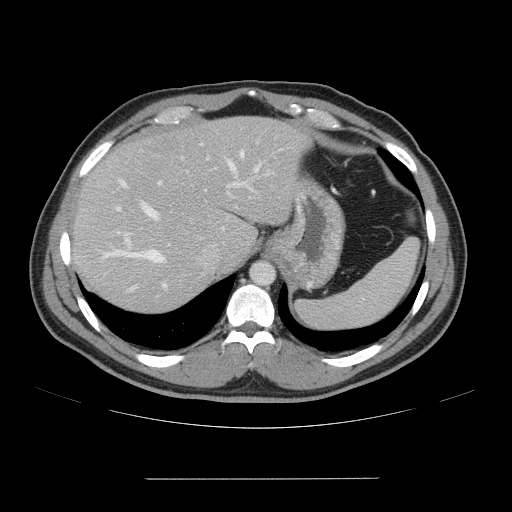

Image size 512x512. CT image.
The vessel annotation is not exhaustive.
Top 15 of 19 hepatic vessel regions = [101,250,164,262], [128,286,135,290], [228,160,235,172], [117,231,120,233], [226,174,253,190], [119,179,126,186], [254,161,261,171], [240,150,243,156], [141,202,157,219], [163,284,166,288], [265,171,273,175], [227,192,232,196], [124,233,130,246], [117,207,120,210], [158,181,161,184].